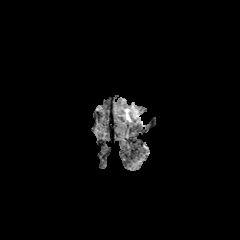
FLAIR MR.
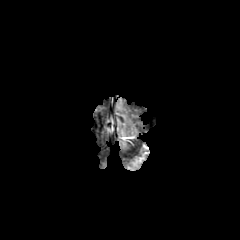
T1-weighted MR image.
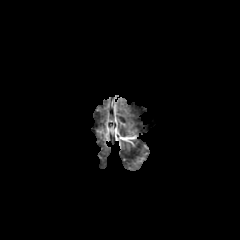
Post-contrast T1-weighted MR image.
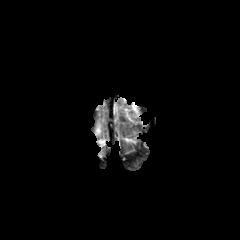
Same slice, T2-weighted magnetic resonance.
Segmented structures:
- edema: x1=123, y1=106, x2=138, y2=120